Image size 512x512, CT image, Abdomen
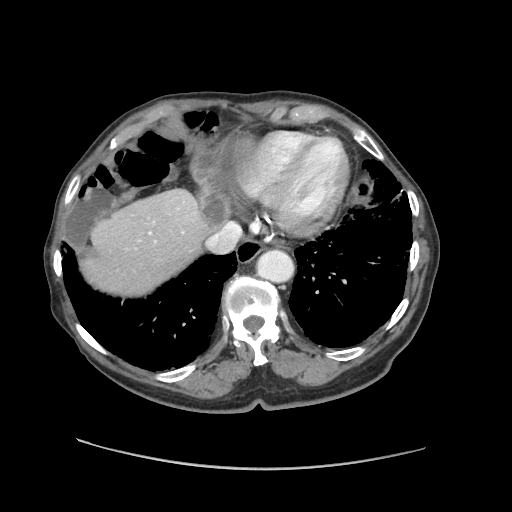 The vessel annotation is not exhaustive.
liver tumor: 200,196,226,223 | hepatic vessel: 207,222,241,252